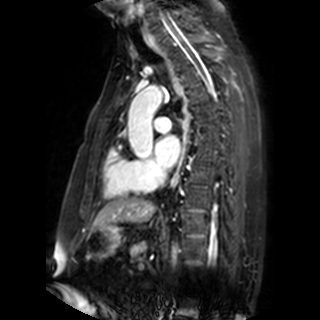

MRI slice
{"left_atrium": ["(x1=155, y1=135, x2=179, y2=166)"]}